Slice 83/155. Image width 240 mm.
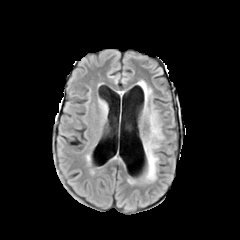
FLAIR MRI.
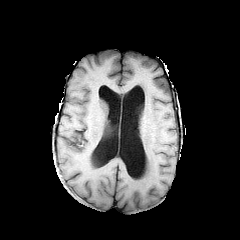
T1-weighted MR.
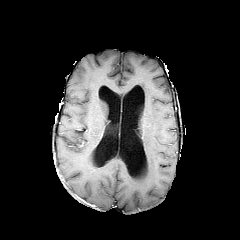
Same slice, post-contrast T1-weighted MR.
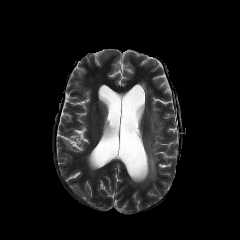
T2-weighted MR image.
Edema = bbox(141, 105, 162, 181); bbox(138, 81, 151, 115).